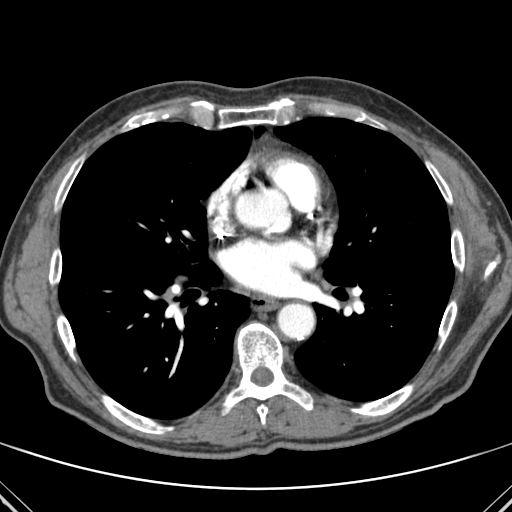 Chest. CT scan slice.

partial: true
lung:
  - (59,122,252,418)
  - (254,126,264,137)
  - (274,117,453,400)
bone:
  # 15 of 18 shown
  - (126,112,155,127)
  - (166,303,182,324)
  - (102,395,172,433)
  - (352,113,378,123)
  - (439,301,456,348)
  - (351,385,413,415)
  - (426,162,452,203)
  - (485,258,498,277)
  - (55,158,82,210)
  - (222,323,312,414)
  - (257,404,267,424)
  - (451,229,464,271)
  - (49,249,61,284)
  - (57,315,75,359)
  - (219,98,293,128)